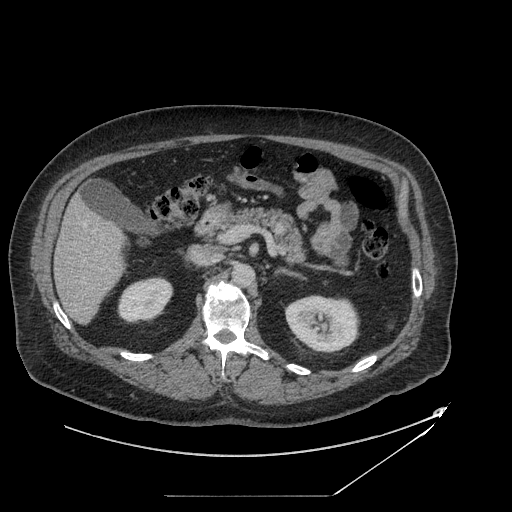 Computed tomography
* pancreas: x1=217, y1=208, x2=331, y2=271